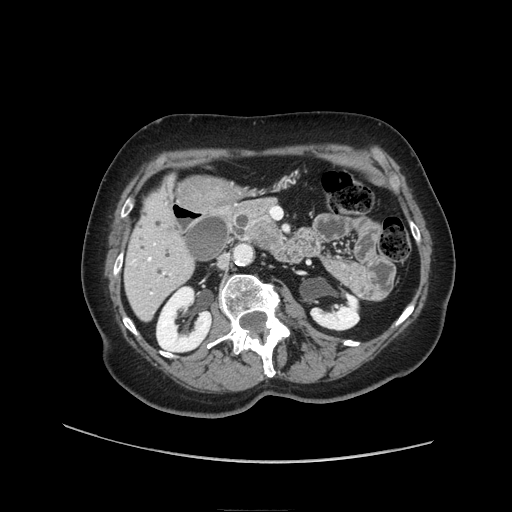 Image size 512x512. Abdomen. CT scan slice.
2 pancreas regions are located at <bbox>231, 199, 277, 246</bbox>, <bbox>261, 234, 283, 249</bbox>. The pancreatic tumor appears at <bbox>250, 221, 281, 247</bbox>.